CT slice. Slice index 66. Image size 512x512.

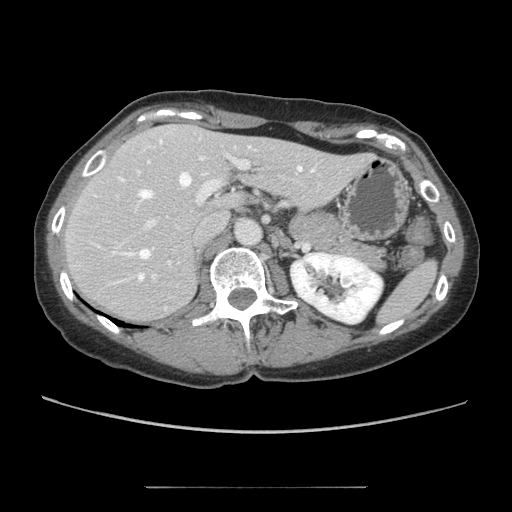 The pancreas lies within 288,208,354,253.